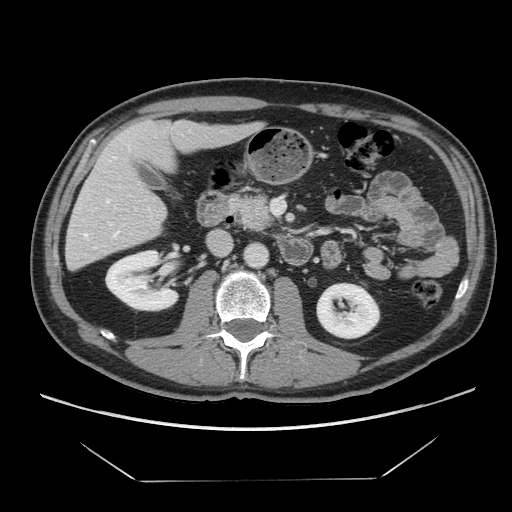
CT scan slice

Findings:
* pancreatic tumor: x1=246, y1=207, x2=268, y2=226
* pancreas: x1=231, y1=195, x2=272, y2=230